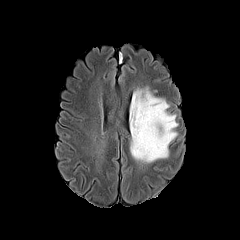
FLAIR magnetic resonance.
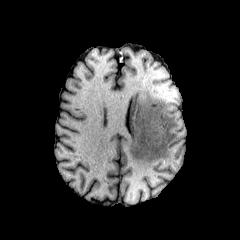
T1-weighted magnetic resonance of the same slice.
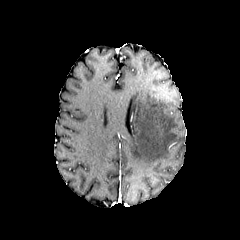
Post-contrast T1-weighted MRI.
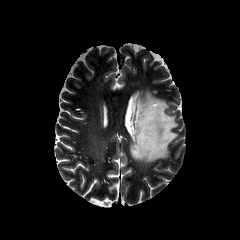
T2-weighted MRI.
240x240 px
The edema appears at <bbox>130, 88, 178, 163</bbox>.